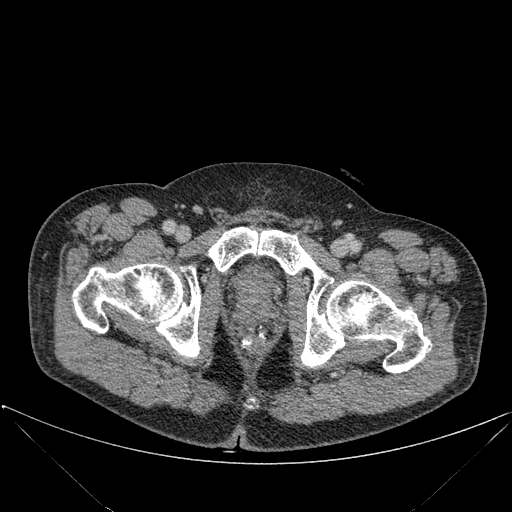 Computed tomography
bone: l=208, t=227, r=430, b=372; l=72, t=264, r=200, b=357